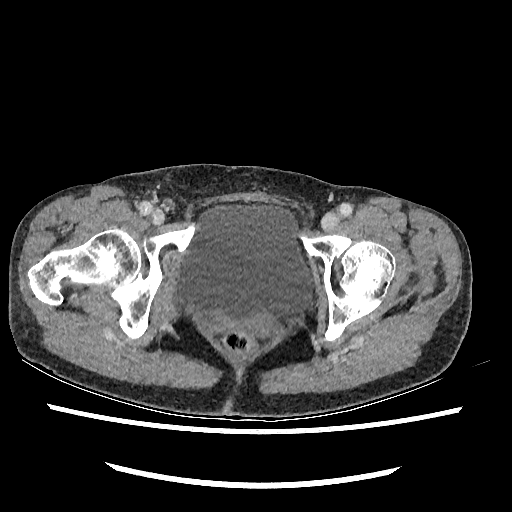 Lower abdomen; CT scan slice
The urinary bladder lies within x1=172 y1=202 x2=313 y2=330.